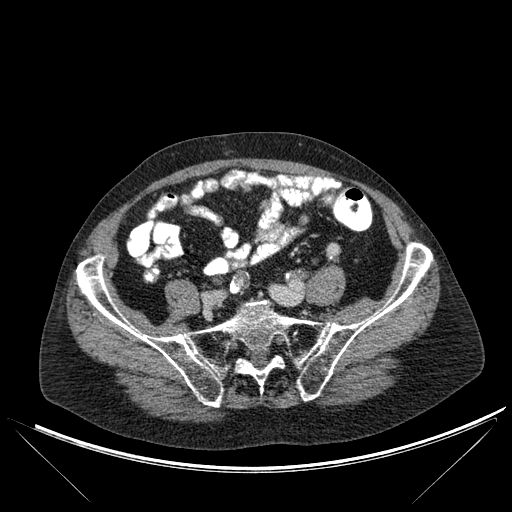

CT image

Bone = box(76, 243, 432, 406); box(235, 356, 283, 391).